FLAIR MR.
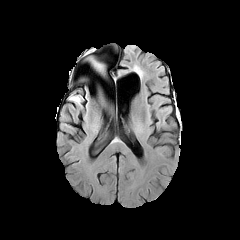
T1-weighted magnetic resonance.
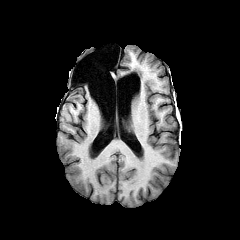
Post-contrast T1-weighted magnetic resonance.
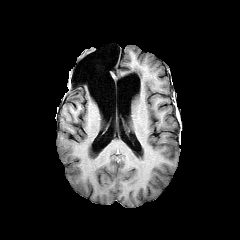
T2-weighted MRI.
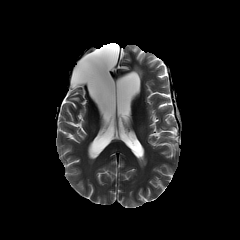
Head
The edema appears at <box>70,95,83,107</box>.